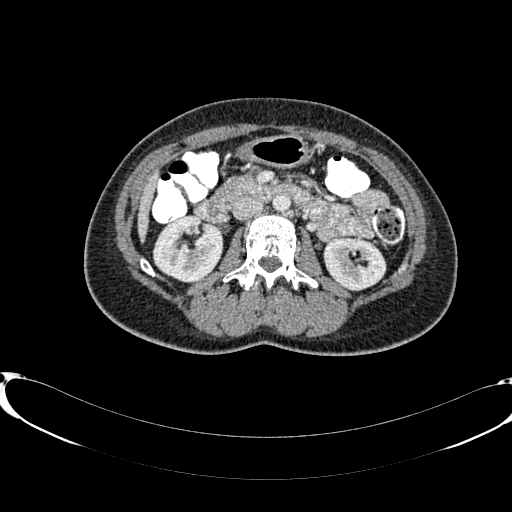

Abdomen. CT slice.
2 kidney regions are bounded by left=325, top=239, right=384, bottom=288; left=154, top=217, right=221, bottom=280. The liver appears at left=137, top=172, right=157, bottom=241.